Image size 512x512; CT scan slice; Slice 39 of 82
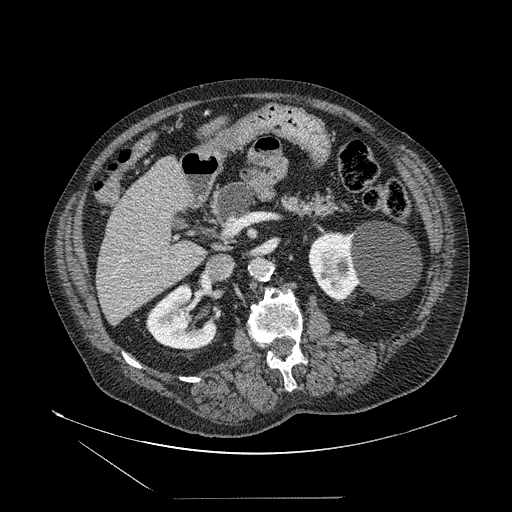

{
  "pancreas": [
    "(210, 185, 354, 223)"
  ],
  "pancreatic_tumor": [
    "(217, 182, 251, 218)"
  ]
}